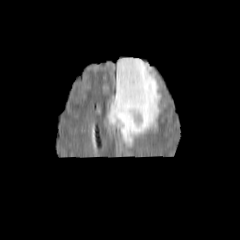
FLAIR magnetic resonance.
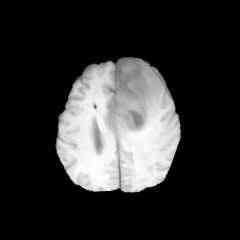
T1-weighted MRI.
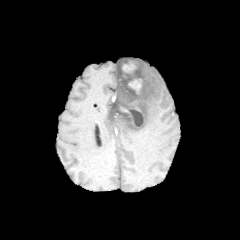
Post-contrast T1-weighted MR of the same slice.
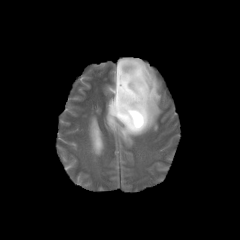
T2-weighted MR.
Head.
- edema: left=105, top=57, right=160, bottom=144
- enhancing tumor: left=128, top=80, right=140, bottom=92; left=123, top=62, right=135, bottom=72
- non-enhancing tumor core: left=116, top=60, right=146, bottom=128